Computed tomography, Slice 124/158
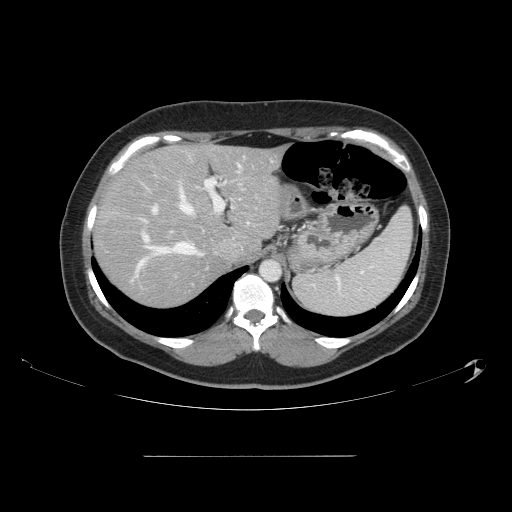
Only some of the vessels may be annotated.
Hepatic vessel at x1=147 y1=242 x2=201 y2=255, x1=142 y1=232 x2=147 y2=240, x1=204 y1=180 x2=216 y2=188, x1=179 y1=188 x2=192 y2=212, x1=213 y1=195 x2=224 y2=212, x1=144 y1=220 x2=146 y2=222, x1=153 y1=207 x2=156 y2=212, x1=137 y1=257 x2=146 y2=270, x1=232 y1=207 x2=233 y2=208.